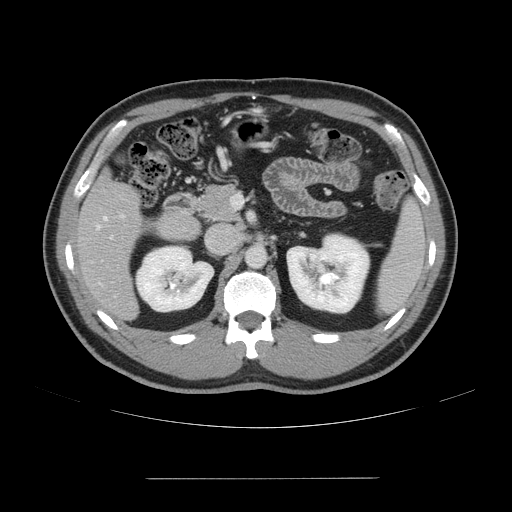

CT, Liver
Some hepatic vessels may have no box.
Hepatic vessel: box=[110, 236, 112, 237]; box=[104, 217, 106, 219]; box=[99, 282, 102, 285]; box=[96, 225, 99, 229]; box=[120, 214, 123, 217].